CT scan slice | Slice 81/164

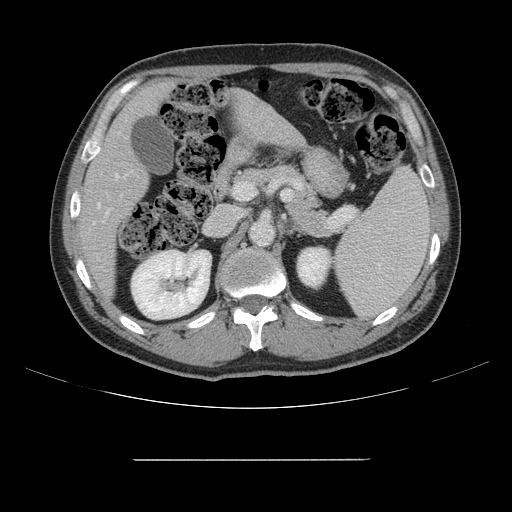
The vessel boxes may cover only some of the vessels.
4 hepatic vessel regions are located at (x1=98, y1=204, x2=100, y2=206), (x1=120, y1=193, x2=121, y2=196), (x1=115, y1=174, x2=118, y2=178), (x1=105, y1=209, x2=109, y2=217).